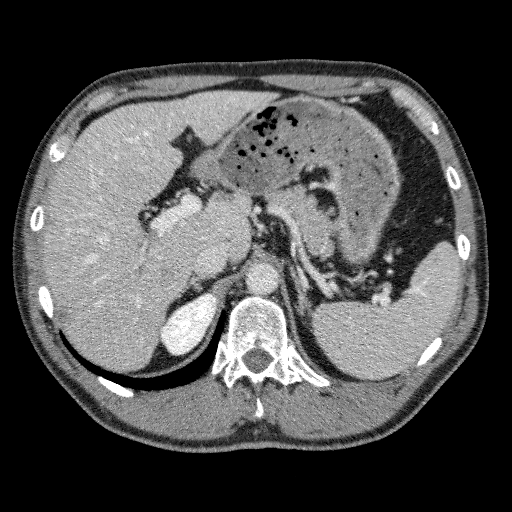

512x512 px, CT image
Liver: <box>40,90,279,369</box>.
Kidney: <box>161,294,215,354</box>.
Focal liver lesion: <box>158,264,177,286</box>, <box>46,214,54,226</box>, <box>57,303,72,326</box>, <box>214,193,235,205</box>.